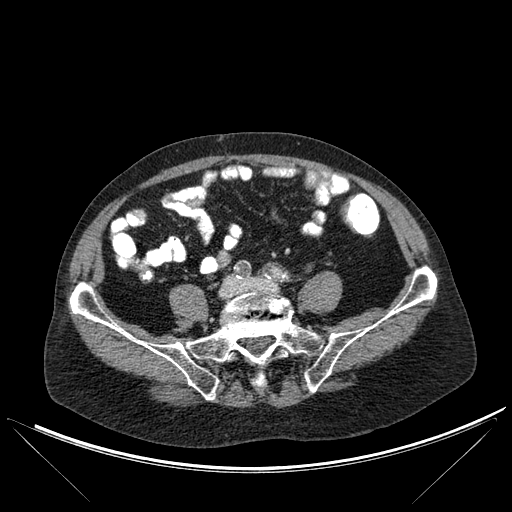

CT image

Annotated regions:
- bone: bbox(70, 266, 436, 399)